CT slice. Field of view 400x400 mm. 512x512 px.

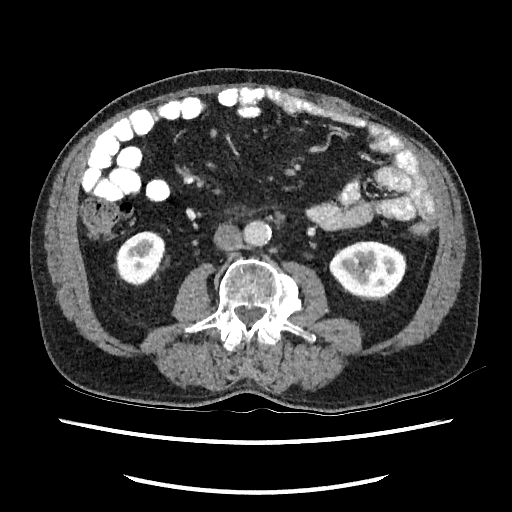 kidney:
  - {"x1": 116, "y1": 231, "x2": 164, "y2": 285}
  - {"x1": 329, "y1": 241, "x2": 405, "y2": 299}